Slice index 99, Brain
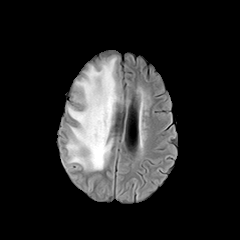
FLAIR MR image.
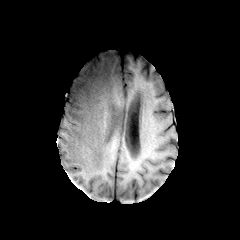
Same slice, T1-weighted MRI.
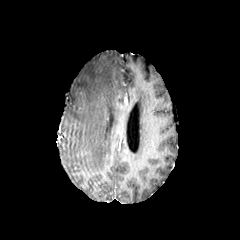
Same slice, post-contrast T1-weighted MR.
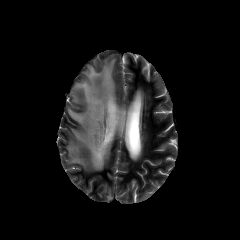
T2-weighted MR image.
edema: [x1=67, y1=58, x2=117, y2=170]